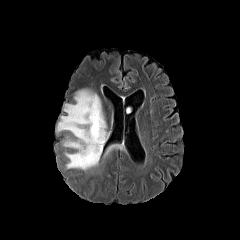
FLAIR magnetic resonance.
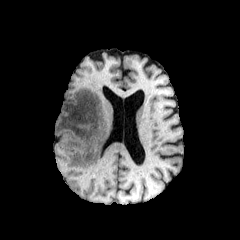
T1-weighted magnetic resonance.
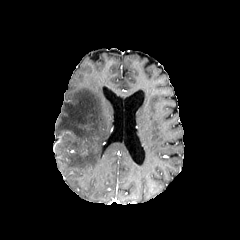
Post-contrast T1-weighted MR image.
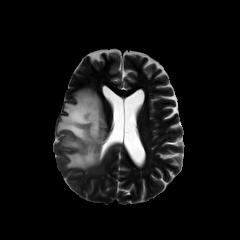
Same slice, T2-weighted magnetic resonance.
Brain
- edema: (x1=57, y1=90, x2=109, y2=170)